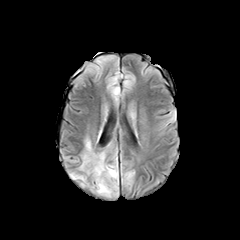
FLAIR MR image.
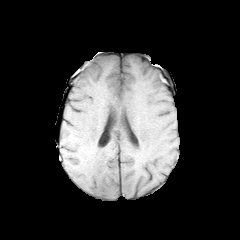
T1-weighted magnetic resonance.
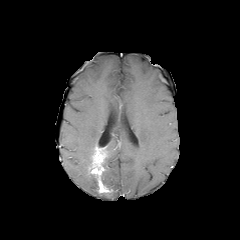
Post-contrast T1-weighted MR of the same slice.
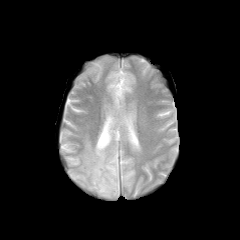
T2-weighted MR image.
<segmentation>
  <enhancing_tumor>{"x1": 91, "y1": 152, "x2": 109, "y2": 193}</enhancing_tumor>
  <non-enhancing_tumor_core>{"x1": 94, "y1": 148, "x2": 107, "y2": 161}, {"x1": 101, "y1": 162, "x2": 113, "y2": 192}</non-enhancing_tumor_core>
  <edema>{"x1": 104, "y1": 148, "x2": 118, "y2": 197}, {"x1": 70, "y1": 139, "x2": 97, "y2": 193}</edema>
</segmentation>